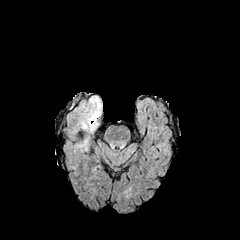
FLAIR MRI.
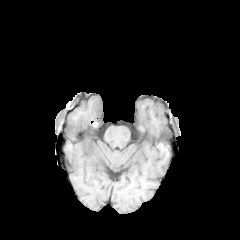
T1-weighted MR image of the same slice.
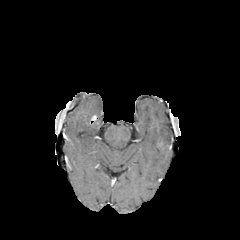
Post-contrast T1-weighted MRI.
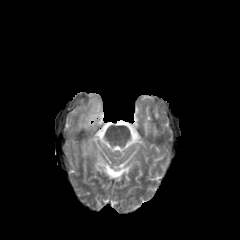
T2-weighted magnetic resonance.
Edema: bounding box [80, 96, 101, 131].